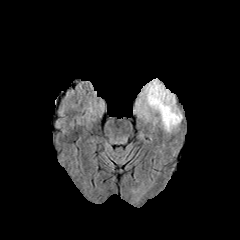
FLAIR MR.
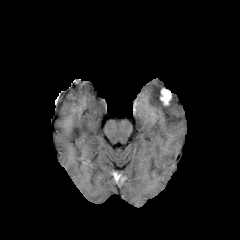
Same slice, T1-weighted magnetic resonance.
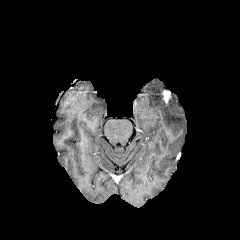
Same slice, post-contrast T1-weighted MR image.
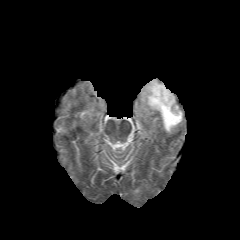
Same slice, T2-weighted MRI.
Head
* edema: box=[134, 78, 182, 132]
* enhancing tumor: box=[161, 90, 171, 104]